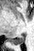 Magnetic resonance

Posterior hippocampus = (8,34,24,44).